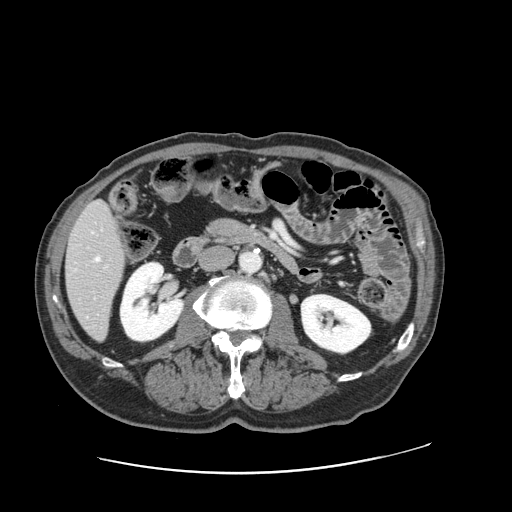
CT
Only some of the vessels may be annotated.
The hepatic vessel lies within <box>95,257,99,260</box>.